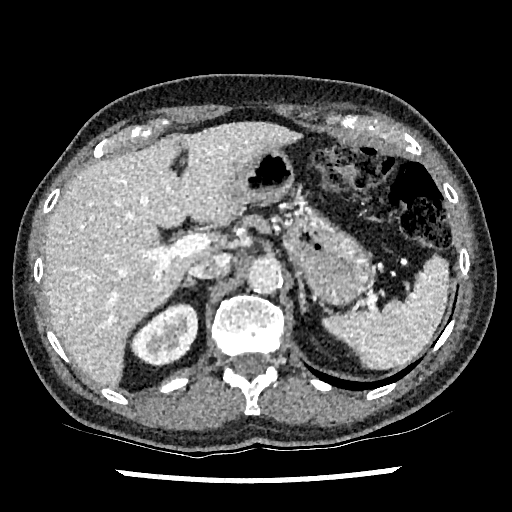
CT, 512x512
Kidney: bounding box [134,306,196,364].
Liver: bounding box [45,122,301,386].